Liver. CT.

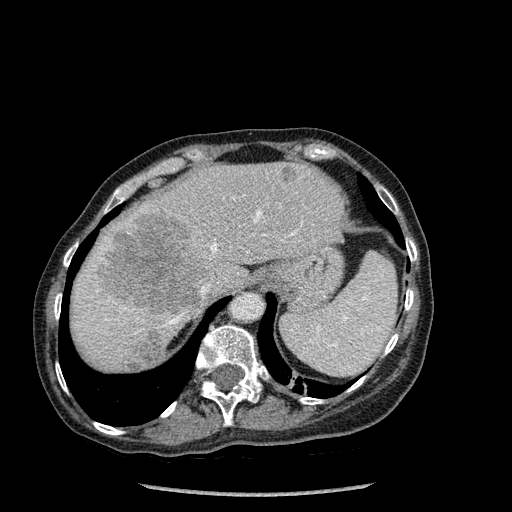 3 hepatic lesion regions are bounded by (x1=96, y1=212, x2=207, y2=314), (x1=281, y1=166, x2=296, y2=182), (x1=129, y1=326, x2=162, y2=369). 4 lung regions appear at (x1=258, y1=293, x2=351, y2=397), (x1=101, y1=208, x2=119, y2=226), (x1=358, y1=176, x2=403, y2=245), (x1=59, y1=229, x2=225, y2=426). The liver lies within (x1=70, y1=162, x2=344, y2=373). 13 bone regions are bounded by (x1=104, y1=188, x2=126, y2=213), (x1=161, y1=402, x2=176, y2=417), (x1=196, y1=324, x2=269, y2=425), (x1=347, y1=376, x2=365, y2=392), (x1=378, y1=192, x2=398, y2=213), (x1=405, y1=288, x2=413, y2=310), (x1=55, y1=362, x2=67, y2=392), (x1=406, y1=238, x2=416, y2=261), (x1=63, y1=242, x2=77, y2=266), (x1=300, y1=397, x2=323, y2=404), (x1=93, y1=422, x2=123, y2=435), (x1=54, y1=293, x2=61, y2=319), (x1=384, y1=334, x2=398, y2=354).